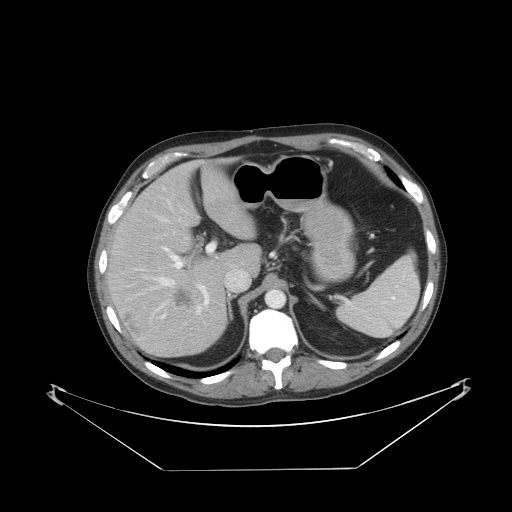

Computed tomography. Image size 512x512. Abdomen.

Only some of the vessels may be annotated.
liver tumor: box(126, 312, 141, 333); box(175, 288, 193, 307) | hepatic vessel: box(207, 243, 215, 251); box(144, 277, 150, 279); box(184, 225, 185, 227); box(167, 199, 172, 210); box(196, 284, 210, 314); box(155, 215, 169, 221); box(173, 231, 174, 233); box(156, 277, 174, 286); box(158, 313, 166, 318); box(163, 247, 182, 268); box(178, 218, 180, 221)